CT 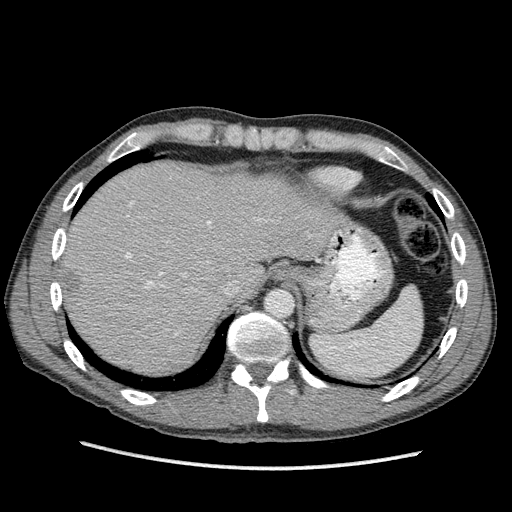
<segmentation>
  <liver>(59, 160, 339, 376)</liver>
  <focal_liver_lesion>(62, 270, 80, 291)</focal_liver_lesion>
</segmentation>